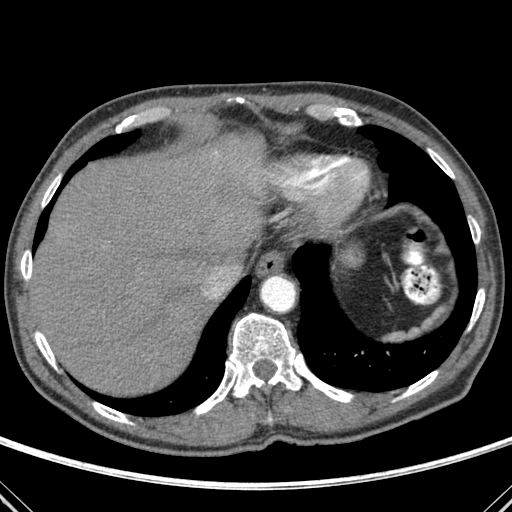
CT slice
Bone: box=[41, 174, 61, 207]; box=[469, 217, 480, 243]; box=[402, 371, 437, 397]; box=[20, 250, 32, 280]; box=[194, 313, 353, 414]; box=[468, 289, 484, 329]; box=[35, 331, 56, 369]; box=[92, 402, 132, 424]; box=[428, 149, 454, 178].
Liver: box=[32, 132, 263, 396].
Lung: box=[74, 276, 250, 416]; box=[36, 130, 139, 245]; box=[292, 125, 476, 391].